Slice index 10, MR

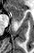

The anterior hippocampus is located at bbox(7, 5, 23, 20). The posterior hippocampus appears at bbox(15, 21, 20, 21).